Slice 52/155.
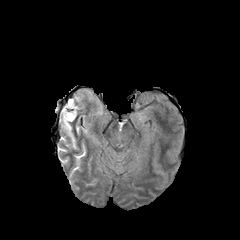
FLAIR magnetic resonance.
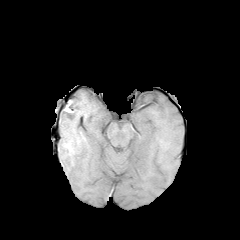
Same slice, T1-weighted MRI.
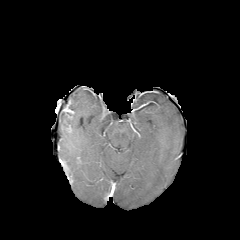
Same slice, post-contrast T1-weighted MR image.
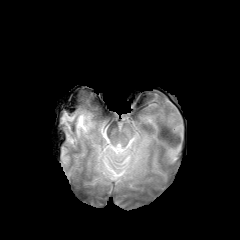
T2-weighted MRI.
The non-enhancing tumor core is at rect(63, 112, 73, 121). 4 edema regions are located at rect(108, 152, 126, 171); rect(60, 94, 91, 148); rect(94, 144, 107, 166); rect(131, 150, 141, 163).